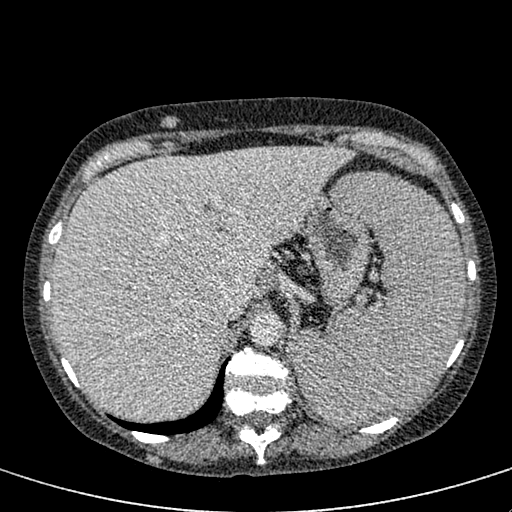 CT slice, Abdomen, 512x512 px
liver:
  - 52 148 357 419